CT slice; Image size 512x512

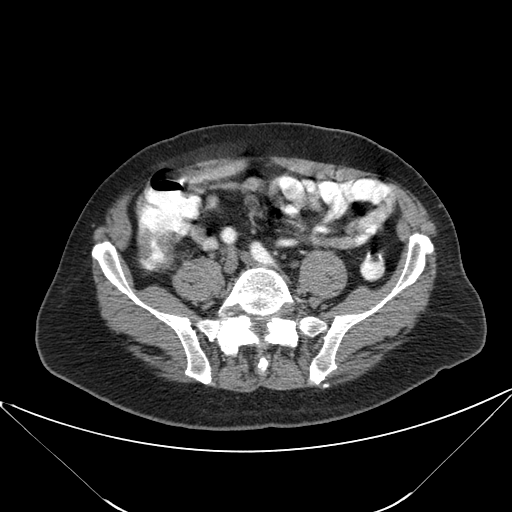

Annotated regions:
* colon tumor: bbox(151, 230, 177, 273); bbox(139, 229, 151, 258)